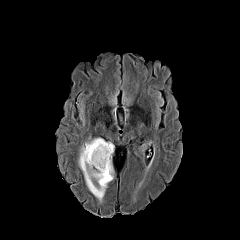
FLAIR MRI.
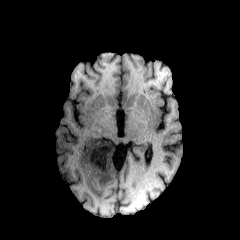
T1-weighted MRI.
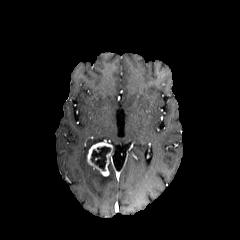
Post-contrast T1-weighted MR image of the same slice.
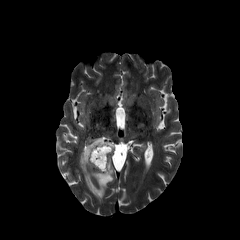
T2-weighted MR of the same slice.
Image size 240x240
<segmentation>
  <edema>{"x1": 77, "y1": 137, "x2": 113, "y2": 201}</edema>
  <non-enhancing_tumor_core>{"x1": 90, "y1": 146, "x2": 110, "y2": 170}</non-enhancing_tumor_core>
  <enhancing_tumor>{"x1": 87, "y1": 141, "x2": 113, "y2": 176}</enhancing_tumor>
</segmentation>